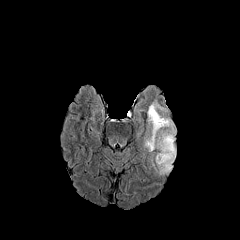
FLAIR magnetic resonance.
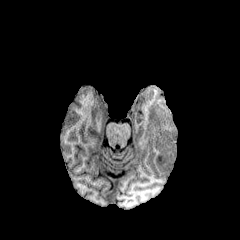
T1-weighted MR of the same slice.
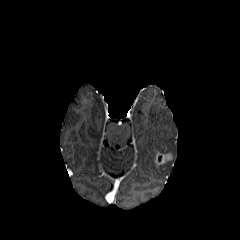
Post-contrast T1-weighted MR.
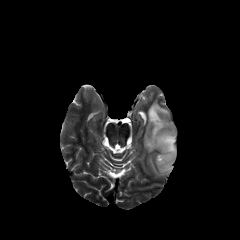
T2-weighted MR image of the same slice.
Head
Enhancing tumor at 155 153 172 166.
Edema at 143 101 176 174.